FLAIR MR.
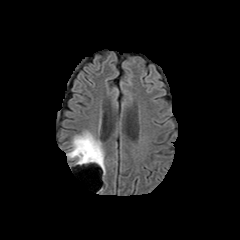
T1-weighted magnetic resonance.
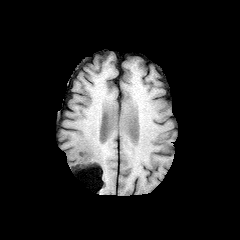
Post-contrast T1-weighted MR.
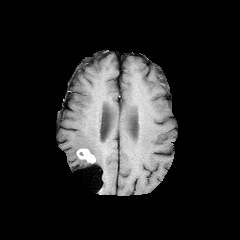
T2-weighted MR.
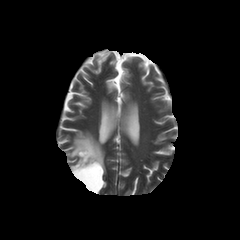
The enhancing tumor is located at bbox(76, 148, 95, 162). The edema is at bbox(67, 130, 105, 177). The non-enhancing tumor core is at bbox(77, 150, 101, 175).